Slice 37 of 131. Computed tomography.

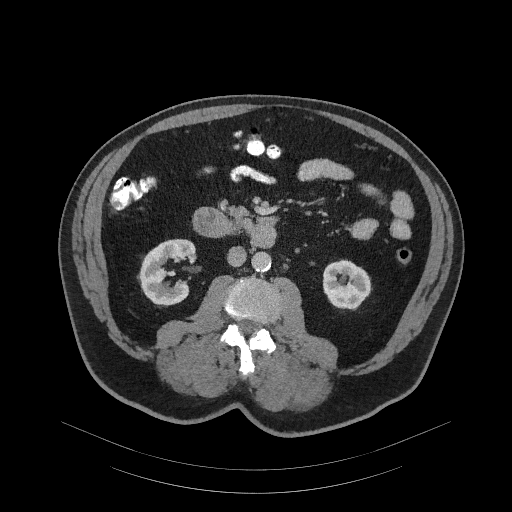

Pancreas = <bbox>220, 201, 274, 233</bbox>.